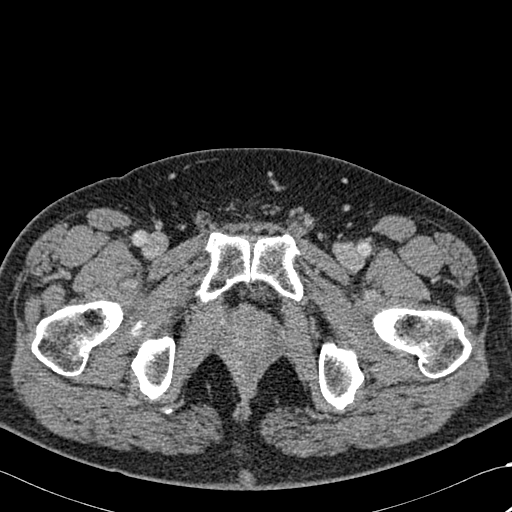 CT slice; 512x512 px

Bone: bounding box 319, 343, 363, 410; 198, 233, 302, 301; 31, 300, 122, 375; 131, 336, 174, 399; 373, 307, 471, 377; 132, 323, 141, 335.